Abdomen | CT scan slice
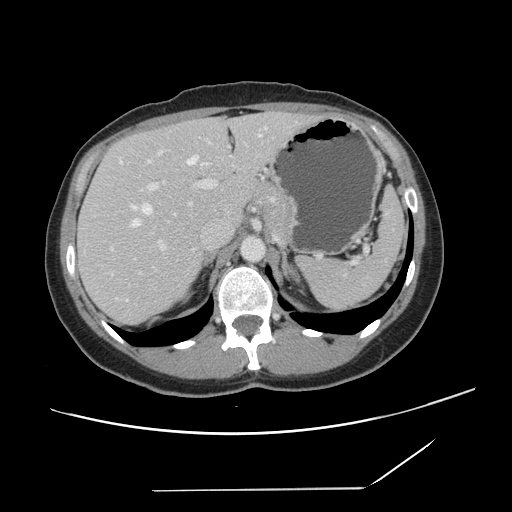 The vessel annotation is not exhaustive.
Findings:
- hepatic vessel (top 15 of 18): box=[198, 179, 216, 187]; box=[162, 181, 164, 183]; box=[158, 240, 164, 249]; box=[119, 158, 122, 163]; box=[187, 156, 197, 164]; box=[201, 162, 208, 165]; box=[158, 151, 162, 154]; box=[265, 127, 266, 129]; box=[140, 203, 151, 213]; box=[131, 205, 137, 209]; box=[148, 160, 150, 162]; box=[189, 202, 191, 204]; box=[132, 220, 139, 225]; box=[148, 183, 156, 189]; box=[258, 134, 261, 136]